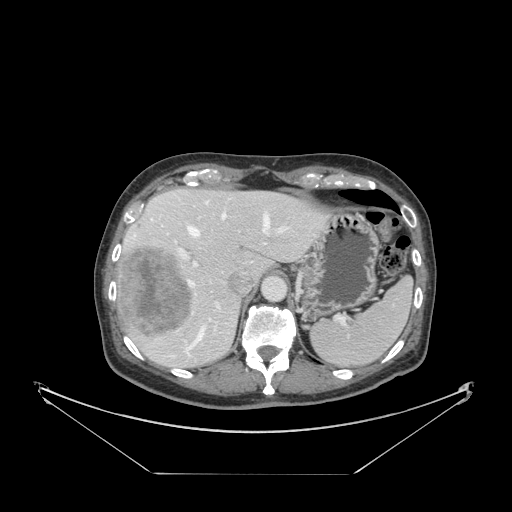 Abdomen; CT
spleen:
  - [x1=310, y1=276, x2=413, y2=366]